CT, Image width 338 mm, 512x512 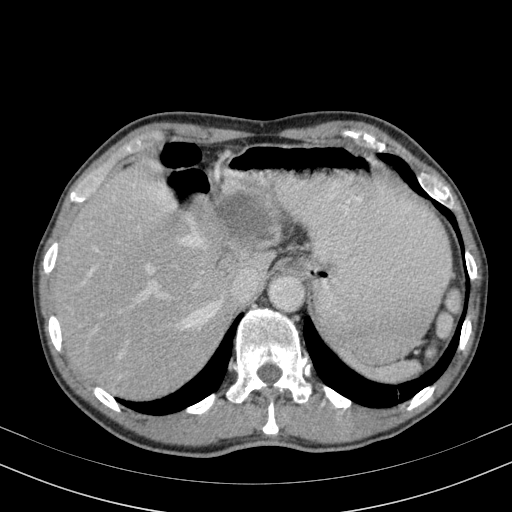

liver lesion: (214, 192, 272, 243) | liver: (55, 159, 281, 401)